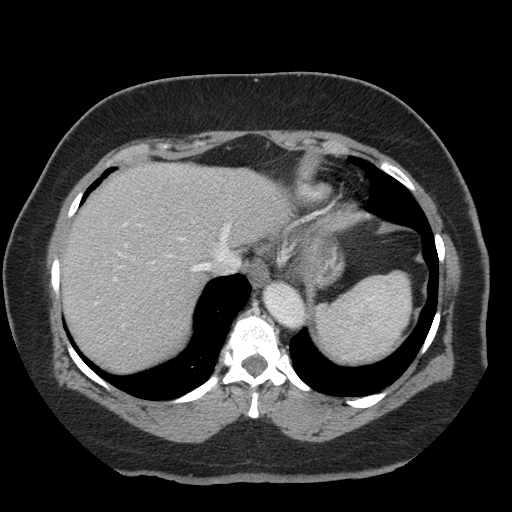 CT | Liver
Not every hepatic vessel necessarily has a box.
<segmentation>
  <hepatic_vessel>{"x1": 115, "y1": 267, "x2": 120, "y2": 270}, {"x1": 166, "y1": 255, "x2": 169, "y2": 257}, {"x1": 126, "y1": 245, "x2": 127, "y2": 247}, {"x1": 217, "y1": 225, "x2": 238, "y2": 264}, {"x1": 114, "y1": 278, "x2": 117, "y2": 280}, {"x1": 180, "y1": 238, "x2": 183, "y2": 240}, {"x1": 192, "y1": 264, "x2": 204, "y2": 271}, {"x1": 116, "y1": 252, "x2": 120, "y2": 255}</hepatic_vessel>
</segmentation>